Field of view 36x47 mm. Slice index 25. 36x47. MR. 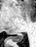 Posterior hippocampus: bounding box x1=11, y1=34, x2=23, y2=42.